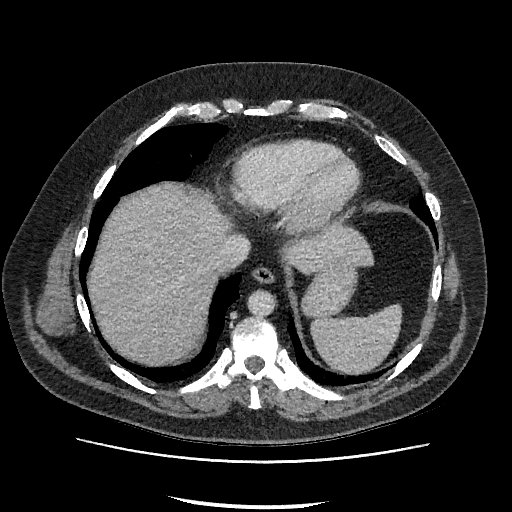
CT slice; Image size 512x512
Annotated regions:
• liver: box(89, 187, 228, 363); box(284, 226, 373, 273)